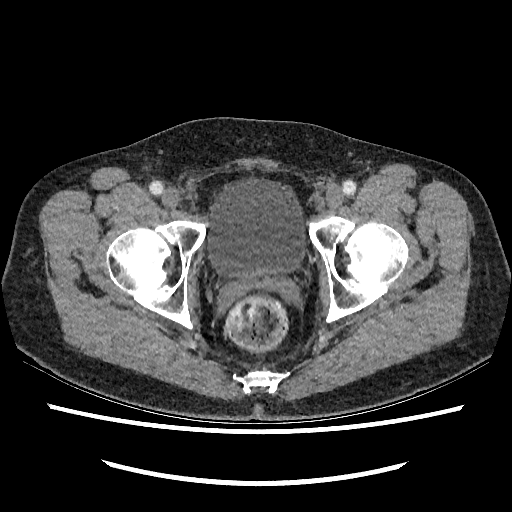

CT
Urinary bladder: 207 177 307 278.